CT image, Slice 45/155, Abdomen

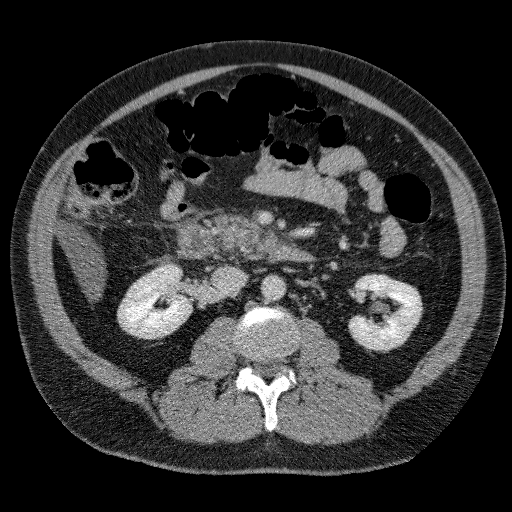 • liver: (x1=57, y1=222, x2=103, y2=297)
• kidney: (x1=119, y1=265, x2=190, y2=337), (x1=349, y1=275, x2=420, y2=349)